Image width 482 mm; Computed tomography; Liver 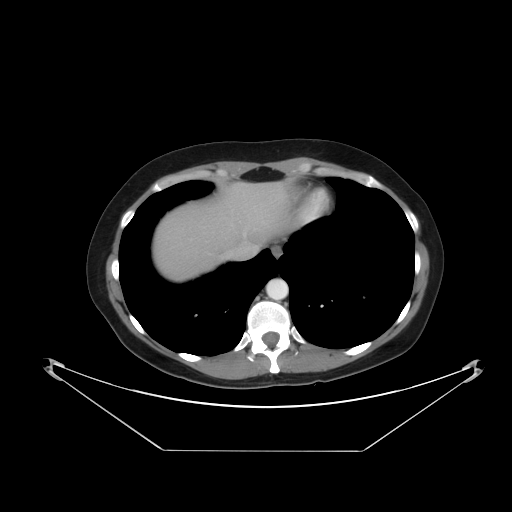
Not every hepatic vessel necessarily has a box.
{
  "hepatic_vessel": [
    "(x1=228, y1=252, x2=232, y2=255)",
    "(x1=243, y1=233, x2=245, y2=236)",
    "(x1=238, y1=245, x2=246, y2=252)"
  ]
}